Field of view 437 mm wide, 0.80 mm slice spacing; CT; 512x512

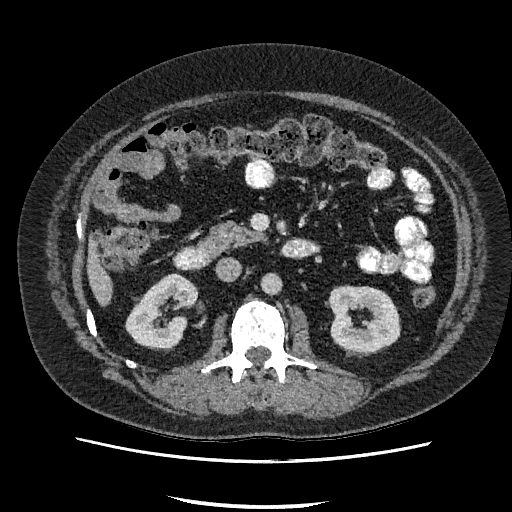
2 kidney regions appear at (x1=330, y1=287, x2=398, y2=351), (x1=127, y1=275, x2=196, y2=347). The liver is at (x1=87, y1=240, x2=112, y2=304).